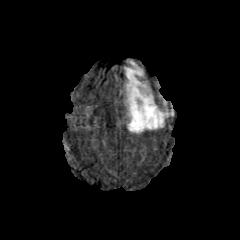
FLAIR MRI.
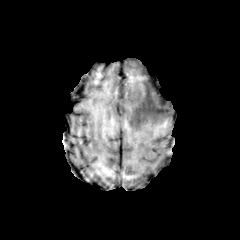
T1-weighted MR of the same slice.
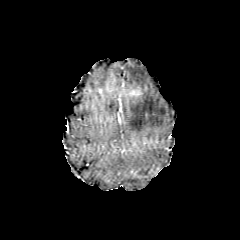
Same slice, post-contrast T1-weighted magnetic resonance.
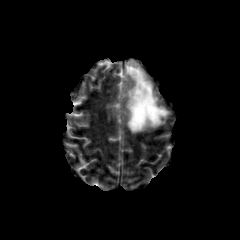
T2-weighted MR image.
edema:
  - left=124, top=60, right=170, bottom=133